FLAIR MR image.
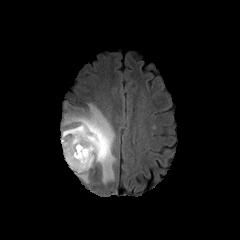
T1-weighted MR image.
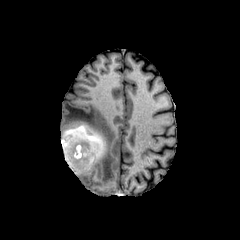
Post-contrast T1-weighted MR.
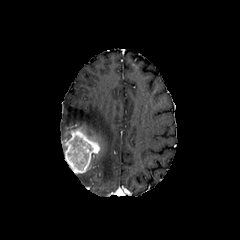
T2-weighted magnetic resonance.
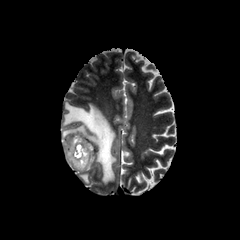
240x240 px
enhancing tumor: x1=65, y1=131, x2=99, y2=173 | edema: x1=63, y1=103, x2=114, y2=182 | non-enhancing tumor core: x1=62, y1=135, x2=92, y2=170; x1=63, y1=125, x2=106, y2=157